FLAIR MRI.
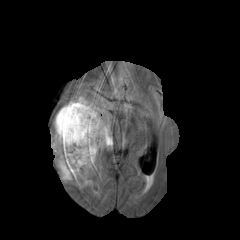
T1-weighted MR image.
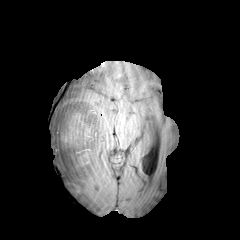
Post-contrast T1-weighted magnetic resonance.
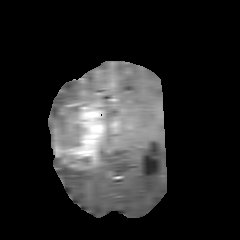
T2-weighted MR.
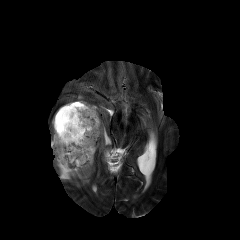
Brain.
Non-enhancing tumor core: box=[52, 106, 78, 134]; box=[55, 157, 68, 166].
Enhancing tumor: box=[53, 101, 106, 169].
Edema: box=[54, 158, 91, 187]; box=[51, 95, 112, 148].